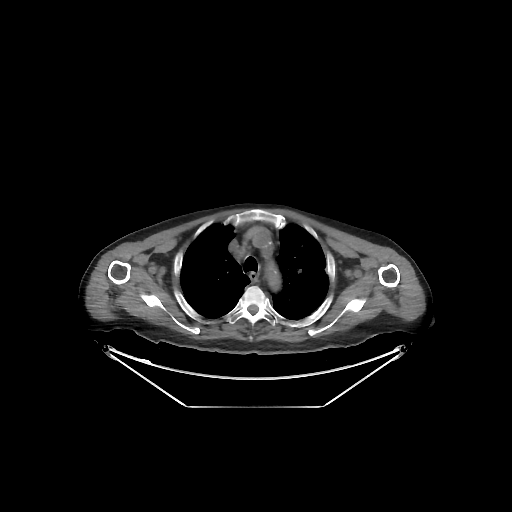
Computed tomography, Thorax
Lung: [269,223,328,319], [180,222,257,318].
Bone: [141,293,165,310], [175,261,181,273], [108,260,130,284], [308,298,365,335], [173,317,199,333], [227,209,284,228], [234,286,278,327], [378,264,399,287], [294,297,331,326], [175,291,191,313].